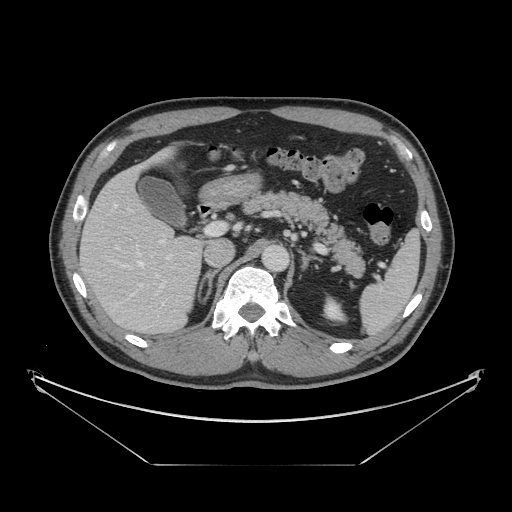 512x512; Abdomen; CT
Findings:
• pancreas: left=241, top=189, right=364, bottom=276